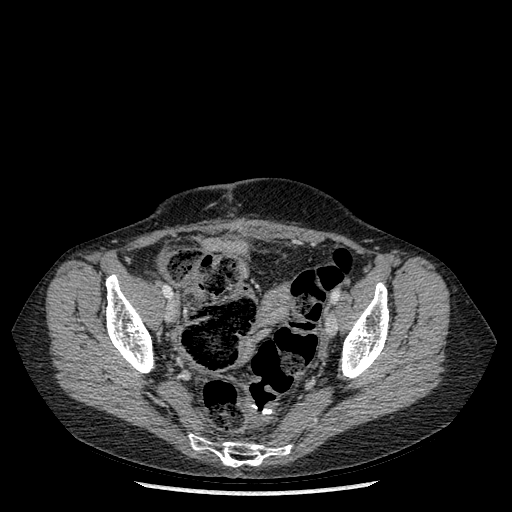
512x512, Computed tomography
3 bone regions appear at 106,274,153,374; 188,433,291,466; 341,282,388,378.